FLAIR MR.
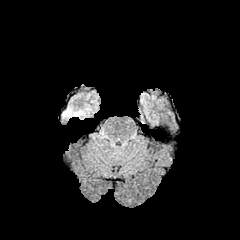
T1-weighted MRI.
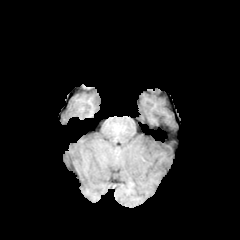
Post-contrast T1-weighted magnetic resonance.
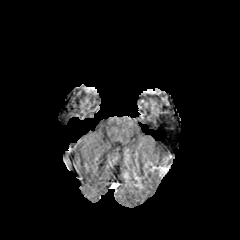
T2-weighted magnetic resonance.
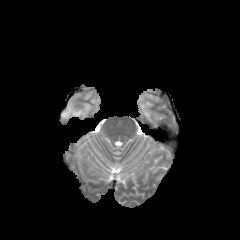
Head.
{
  "edema": [
    "61, 101, 89, 120"
  ]
}